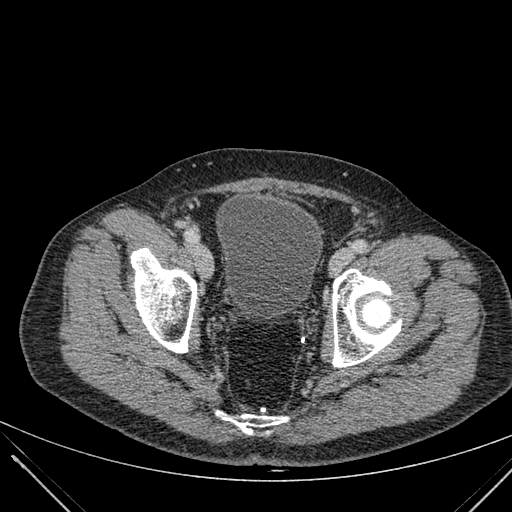

Lower abdomen | CT slice

urinary bladder: 216, 197, 322, 315